Abdomen | Slice 89 of 99 | CT slice

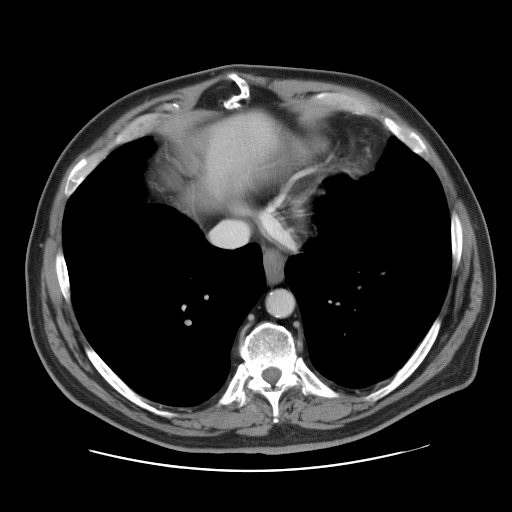

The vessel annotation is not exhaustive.
Segmented structures:
• hepatic vessel: 211, 222, 249, 246